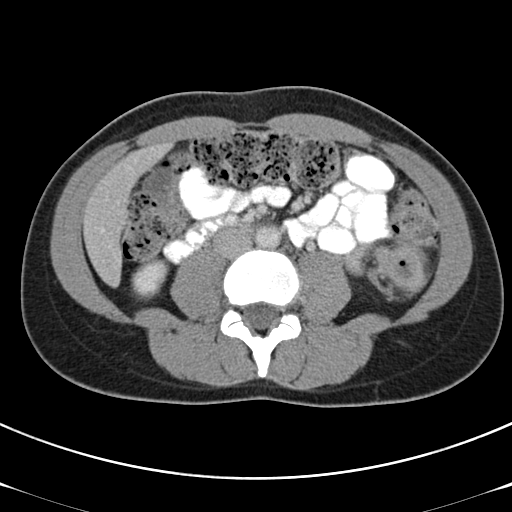

512x512, CT image
Findings:
• colon tumor: box(374, 243, 426, 291)